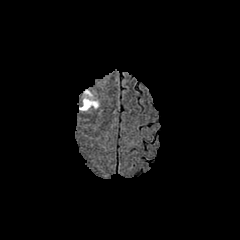
FLAIR MR image.
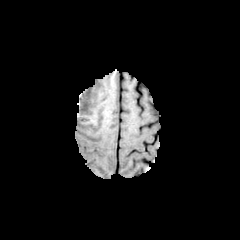
T1-weighted MR image of the same slice.
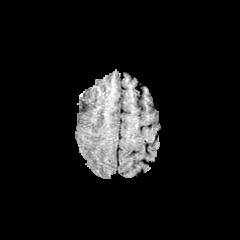
Post-contrast T1-weighted MR.
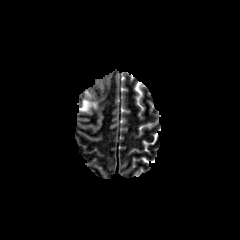
Same slice, T2-weighted MR image.
240x240; Brain
The edema appears at box=[79, 90, 98, 112].